Medial temporal lobe. Slice index 25. Magnetic resonance. 35x53 px.

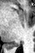 posterior_hippocampus:
  - [7,41,19,48]